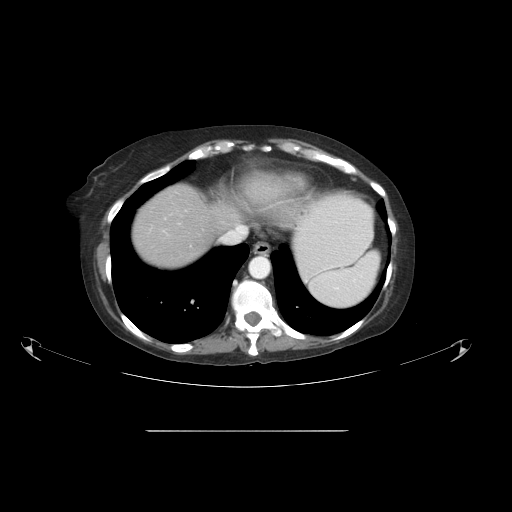 Computed tomography; 512x512 px

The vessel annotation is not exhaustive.
Findings:
• hepatic vessel: (x1=235, y1=226, x2=241, y2=228)